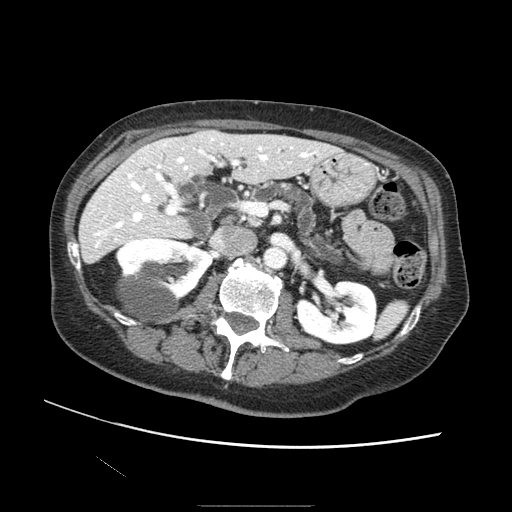 Abdomen. Computed tomography.
{
  "pancreas": [
    "[x1=245, y1=214, x2=260, y2=226]",
    "[x1=252, y1=183, x2=344, y2=262]"
  ]
}